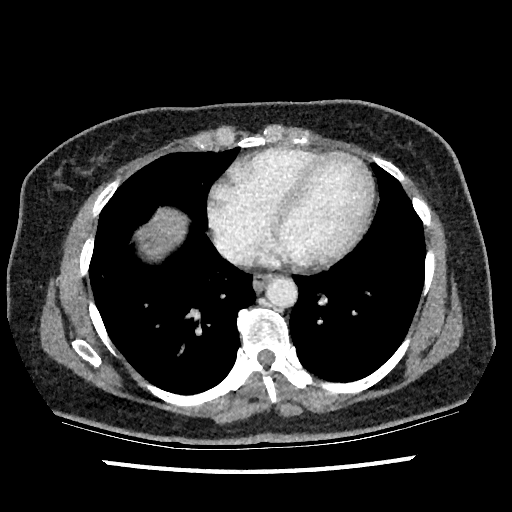
Abdomen | CT scan slice
The hepatic lesion appears at box=[146, 238, 154, 248]. The liver is at box=[140, 209, 184, 253].